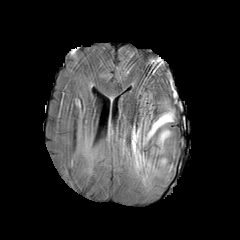
FLAIR MR image.
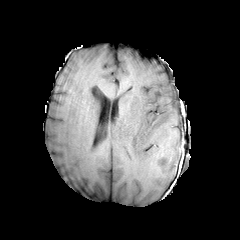
T1-weighted MR image.
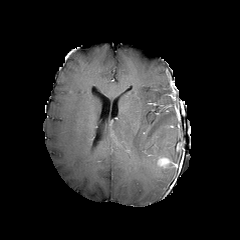
Same slice, post-contrast T1-weighted magnetic resonance.
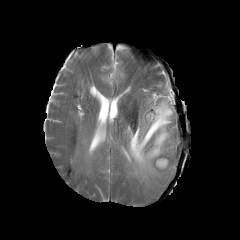
T2-weighted MR of the same slice.
Image size 240x240 | Brain
The enhancing tumor is located at <bbox>158, 158, 167, 165</bbox>. The edema lies within <bbox>123, 99, 175, 174</bbox>.